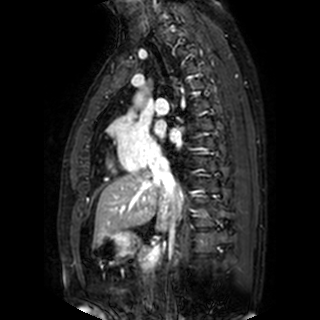 320x320 px; Heart; MR image
Segmented structures:
* left atrium: <bbox>154, 120, 165, 136</bbox>, <bbox>170, 131, 180, 142</bbox>